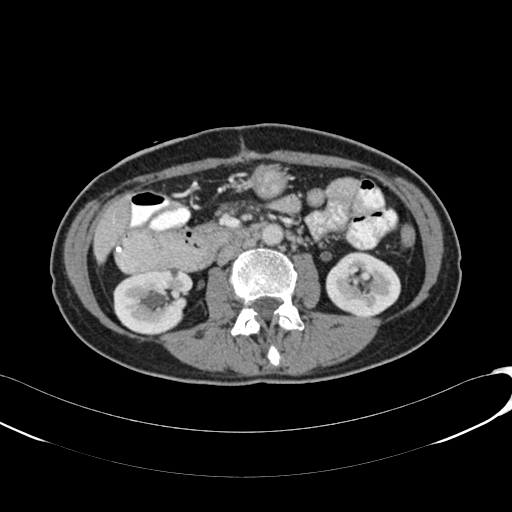
Computed tomography | 512x512 | Liver

Kidney: 327:253:399:316, 114:270:184:333.
Liver: 94:195:131:261.